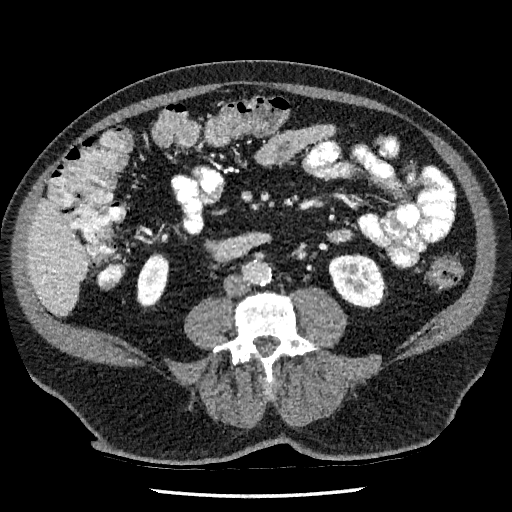 Abdomen. CT.

* liver: [27,198,86,315]
* kidney: [138,256,167,304], [329,256,383,306]